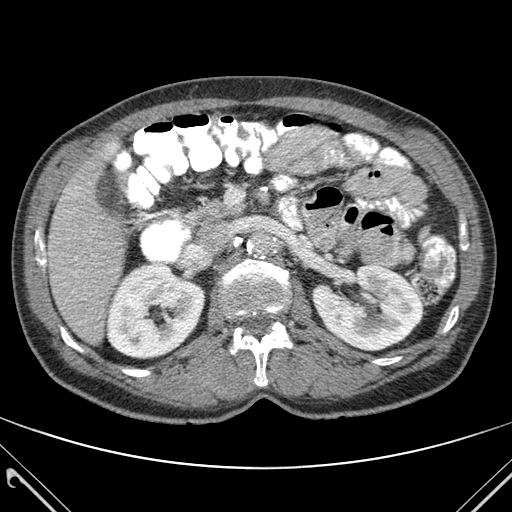 Computed tomography; 512x512; Liver
{
  "kidney": [
    "(108, 263, 203, 357)",
    "(314, 265, 421, 349)"
  ],
  "liver": [
    "(48, 143, 126, 344)"
  ],
  "bone": [
    "(231, 322, 291, 385)",
    "(123, 369, 149, 376)",
    "(35, 230, 45, 265)",
    "(374, 357, 400, 364)",
    "(223, 260, 288, 316)",
    "(61, 327, 81, 351)",
    "(444, 307, 457, 331)"
  ]
}